Field of view 438x438 mm | Abdomen | CT scan slice | 512x512 px 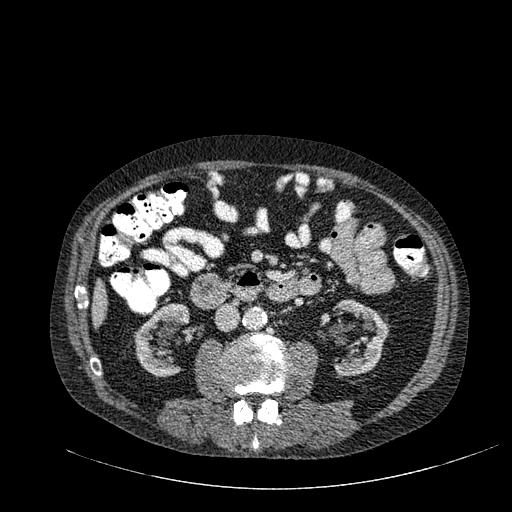

Kidney: 329, 301, 390, 377; 320, 313, 330, 326; 134, 303, 196, 376.
Liver: 92, 278, 105, 327.